CT image | Abdomen 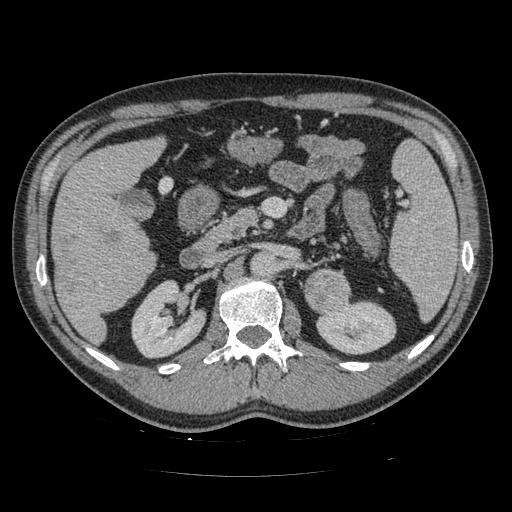

The pancreas appears at rect(220, 208, 256, 236). The pancreatic tumor appears at rect(305, 269, 349, 313).